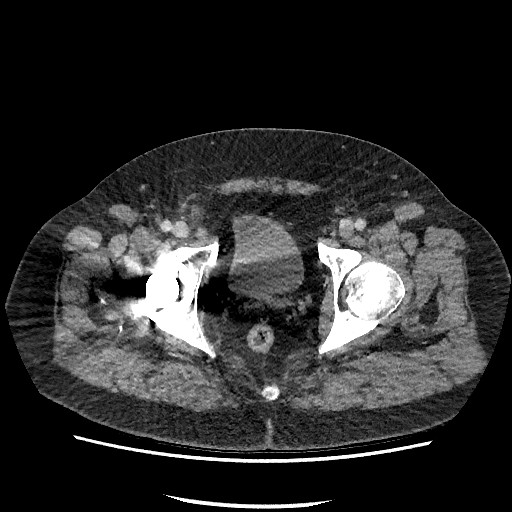
CT image
The urinary bladder is bounded by (229, 214, 303, 303).